CT scan slice

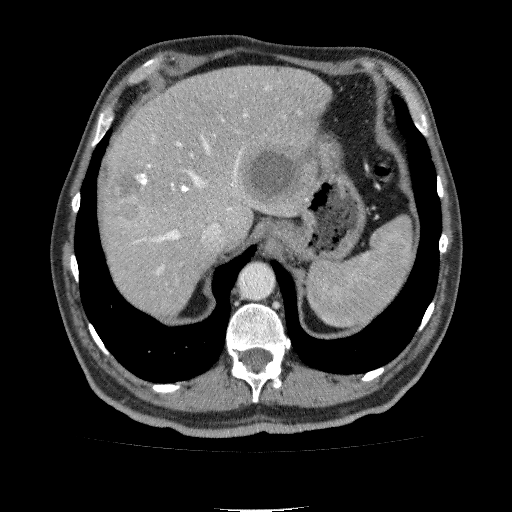

2 liver lesion regions are located at 101, 162, 155, 221; 240, 142, 318, 207. The liver is located at 99, 68, 330, 321.